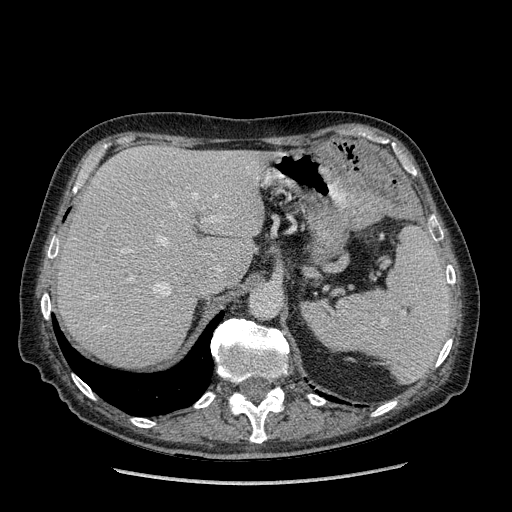
Abdomen; CT scan slice
liver: box(57, 146, 267, 368)